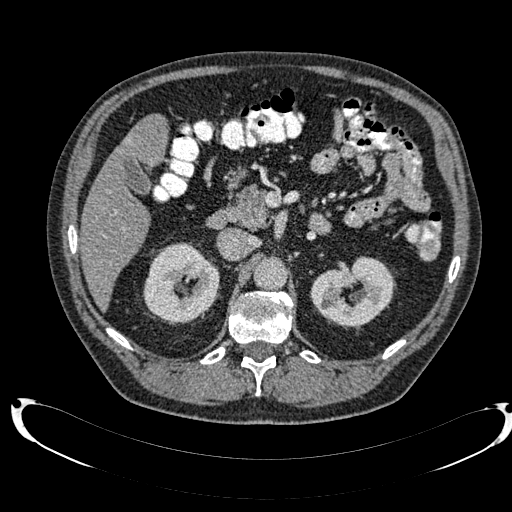
CT image
Segmented structures:
- liver: (x1=81, y1=115, x2=167, y2=311)
- kidney: (x1=143, y1=243, x2=219, y2=323), (x1=310, y1=257, x2=394, y2=327)